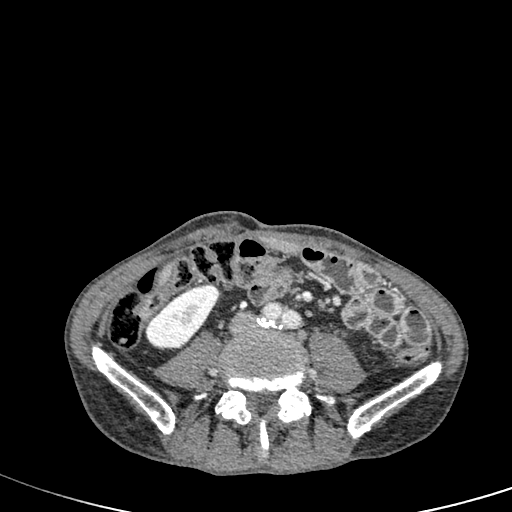

CT image; Abdomen; Image size 512x512
{"liver": ["[160,265,171,282]"], "kidney": ["[146,285,218,347]"]}